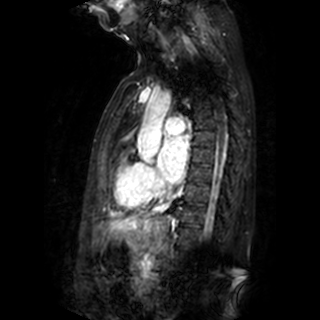
Heart. MR image.

Left atrium — [x1=159, y1=137, x2=186, y2=181].